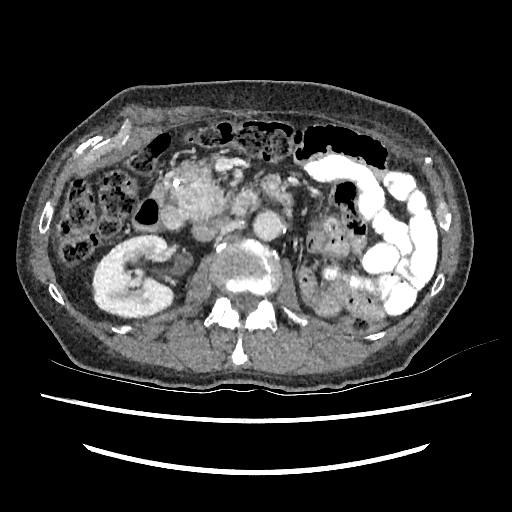 CT scan slice | Abdomen
The kidney appears at x1=93, y1=236, x2=172, y2=316.